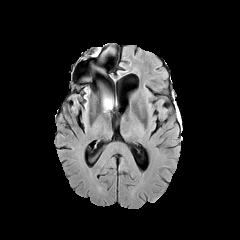
FLAIR magnetic resonance.
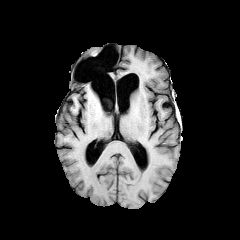
T1-weighted magnetic resonance.
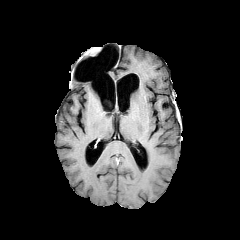
Post-contrast T1-weighted MRI of the same slice.
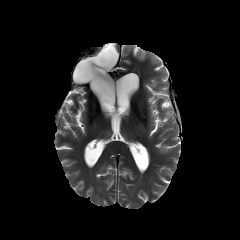
T2-weighted MR image.
Brain, Image size 240x240
Edema: bounding box bbox(102, 90, 115, 111).